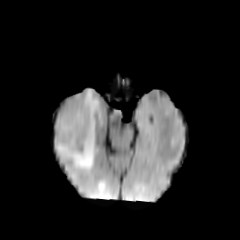
FLAIR MR.
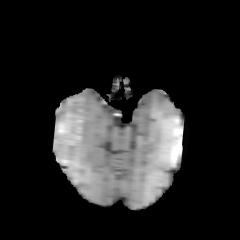
T1-weighted magnetic resonance of the same slice.
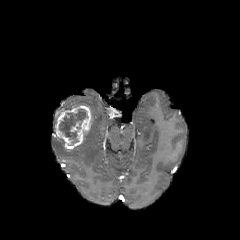
Post-contrast T1-weighted MR image.
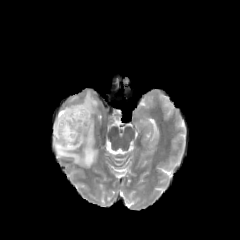
Same slice, T2-weighted MRI.
Non-enhancing tumor core — x1=58, y1=109, x2=86, y2=144.
Enhancing tumor — x1=55, y1=105, x2=93, y2=150.
Edema — x1=54, y1=89, x2=100, y2=168.